Slice 80/155. Field of view 240x240 mm.
FLAIR MR.
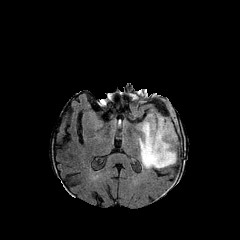
T1-weighted MRI.
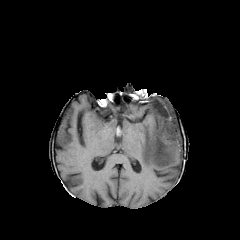
Post-contrast T1-weighted MR.
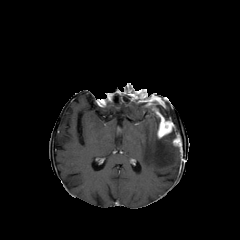
T2-weighted MR image.
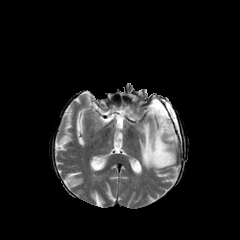
<segmentation>
  <edema>rect(138, 116, 178, 169)</edema>
  <non-enhancing_tumor_core>rect(149, 94, 171, 119); rect(146, 106, 181, 150)</non-enhancing_tumor_core>
  <enhancing_tumor>rect(149, 104, 173, 138)</enhancing_tumor>
</segmentation>